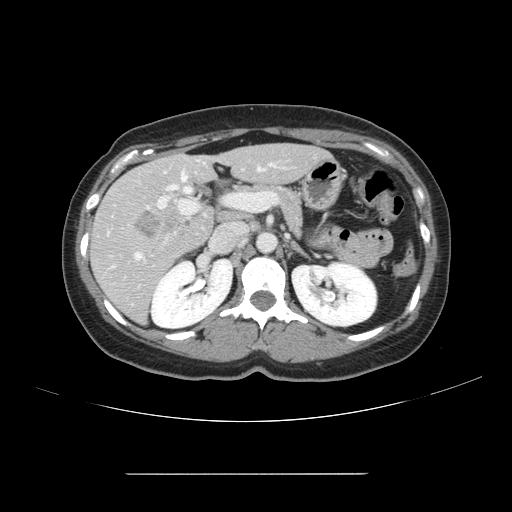

CT image. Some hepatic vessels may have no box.
The liver tumor is located at [x1=133, y1=211, x2=160, y2=238]. 6 hepatic vessel regions are located at [x1=181, y1=171, x2=186, y2=180], [x1=147, y1=206, x2=148, y2=208], [x1=135, y1=253, x2=141, y2=258], [x1=257, y1=167, x2=265, y2=171], [x1=269, y1=163, x2=274, y2=166], [x1=159, y1=198, x2=164, y2=207].